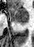
Magnetic resonance.
{
  "posterior_hippocampus": [
    {"x1": 16, "y1": 22, "x2": 25, "y2": 24}
  ],
  "anterior_hippocampus": [
    {"x1": 7, "y1": 8, "x2": 27, "y2": 21}
  ]
}